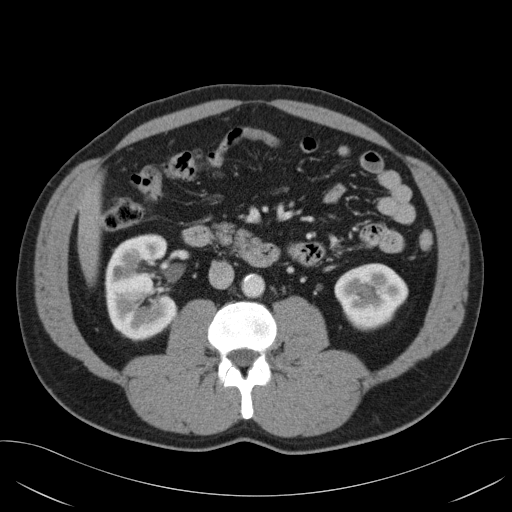

CT image. pancreas:
  - x1=214, y1=225, x2=251, y2=252